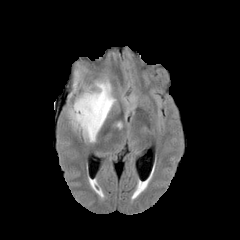
FLAIR MR image.
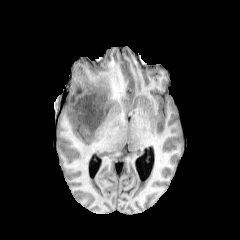
Same slice, T1-weighted MRI.
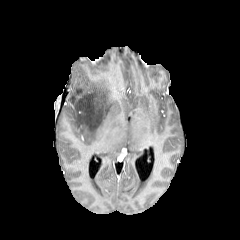
Same slice, post-contrast T1-weighted MR image.
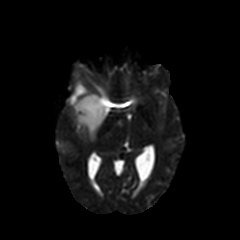
Same slice, T2-weighted magnetic resonance.
Head
<segmentation>
  <non-enhancing_tumor_core>[77, 95, 102, 129]</non-enhancing_tumor_core>
  <edema>[67, 70, 120, 142], [122, 96, 135, 113]</edema>
</segmentation>